FLAIR MR.
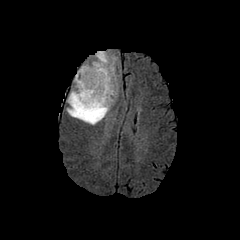
T1-weighted MR.
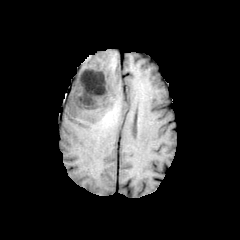
Post-contrast T1-weighted MRI.
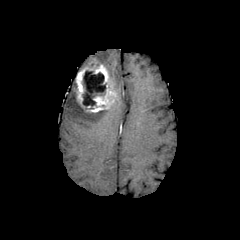
T2-weighted MR.
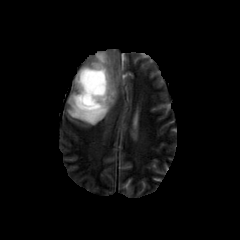
Segmented structures:
• non-enhancing tumor core: 80 71 105 106
• enhancing tumor: 74 58 115 113
• edema: 66 89 110 125, 93 51 117 96